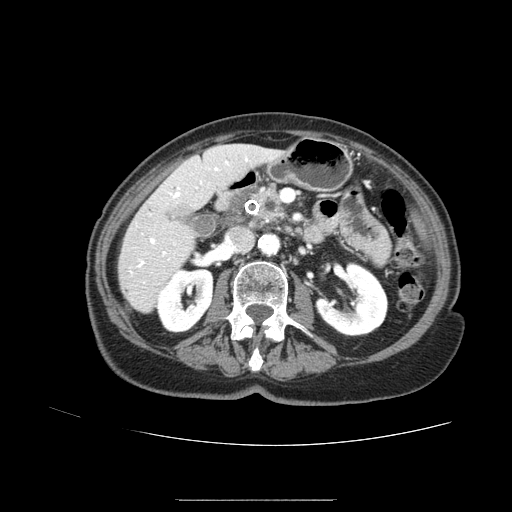
Image size 512x512; CT slice
<segmentation>
  <pancreas>[x1=255, y1=188, x2=283, y2=218]</pancreas>
  <pancreatic_tumor>[x1=261, y1=204, x2=267, y2=214]</pancreatic_tumor>
</segmentation>